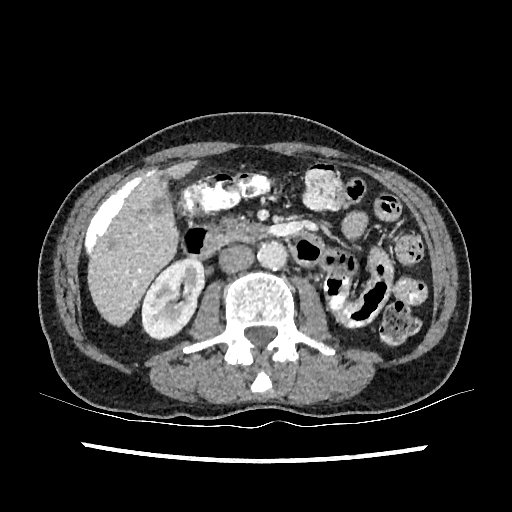 Image size 512x512; Abdomen; Computed tomography
Liver lesion at l=109, t=241, r=115, b=249; l=149, t=195, r=169, b=216.
Liver at l=89, t=161, r=197, b=323.
Kidney at l=142, t=259, r=203, b=338.